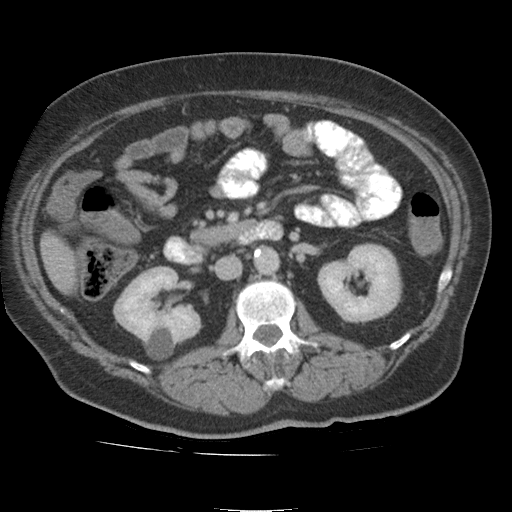 CT image

* kidney: rect(114, 269, 199, 340); rect(321, 246, 399, 319)
* liver: rect(47, 233, 79, 292)